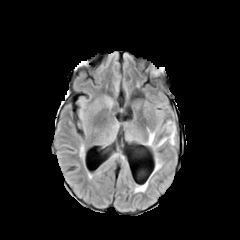
FLAIR MRI.
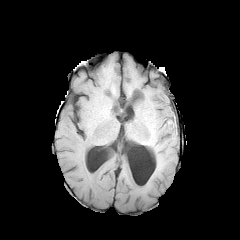
T1-weighted MR.
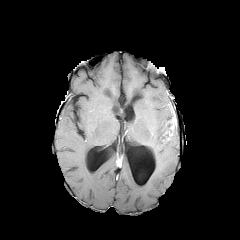
Same slice, post-contrast T1-weighted MR.
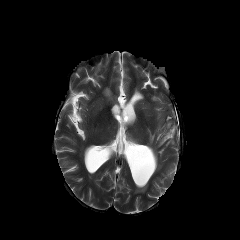
T2-weighted MR of the same slice.
Head
Findings:
- edema: left=167, top=130, right=175, bottom=144; left=135, top=182, right=147, bottom=192; left=146, top=132, right=155, bottom=150; left=155, top=153, right=161, bottom=170